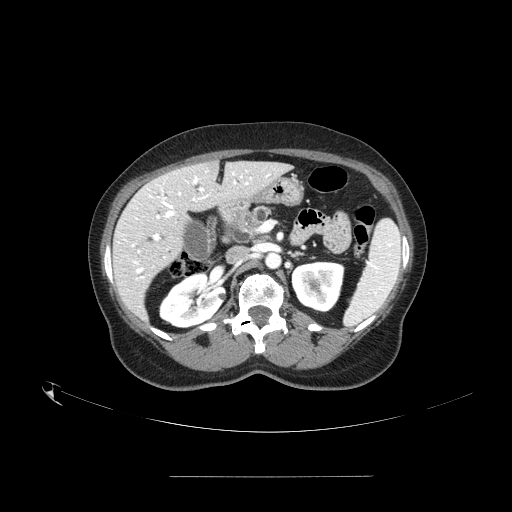

CT scan slice, Image size 512x512
Pancreas = x1=244 y1=205 x2=274 y2=232.